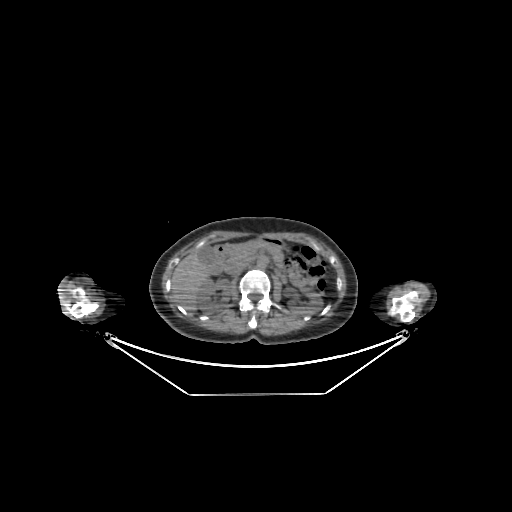

Image size 512x512 | Abdomen | CT
Liver — <box>170,251,216,309</box>.
Kidney — <box>195,275,231,313</box>, <box>287,287,323,317</box>.